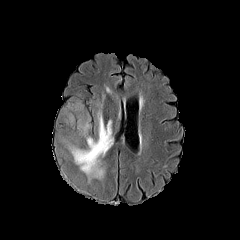
FLAIR MRI.
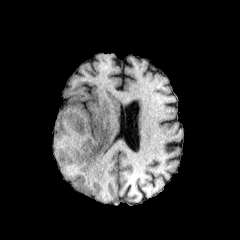
T1-weighted MR image.
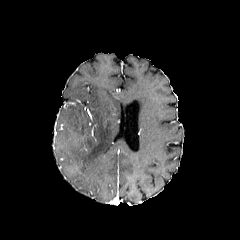
Post-contrast T1-weighted MR image.
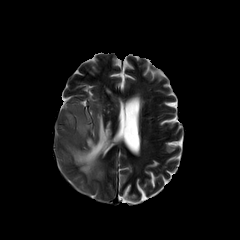
T2-weighted MR image of the same slice.
240x240 px
edema: <bbox>64, 109, 75, 126</bbox>, <bbox>67, 92, 113, 180</bbox>